FLAIR MR image.
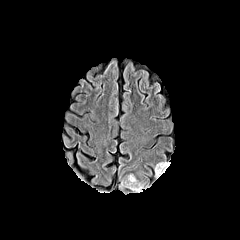
T1-weighted magnetic resonance.
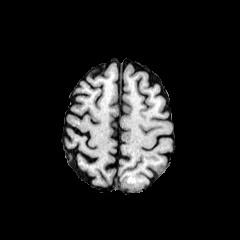
Post-contrast T1-weighted MR.
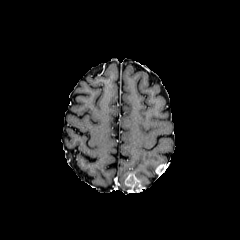
T2-weighted MR.
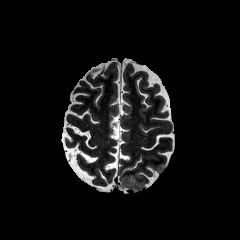
Image size 240x240 | Brain
Edema: bounding box [x1=119, y1=175, x2=129, y2=189].
Enhancing tumor: bounding box [x1=124, y1=173, x2=142, y2=192], [x1=155, y1=162, x2=169, y2=177].